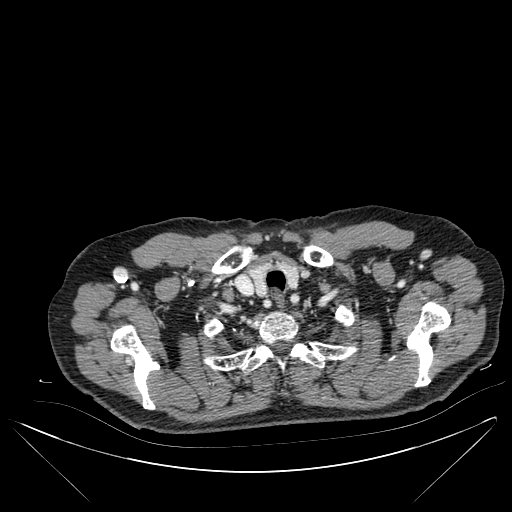
CT slice.

7 bone regions appear at [x1=407, y1=303, x2=450, y2=386], [x1=335, y1=305, x2=353, y2=325], [x1=111, y1=326, x2=159, y2=409], [x1=212, y1=246, x2=252, y2=274], [x1=204, y1=312, x2=356, y2=370], [x1=204, y1=318, x2=223, y2=337], [x1=303, y1=245, x2=333, y2=266].